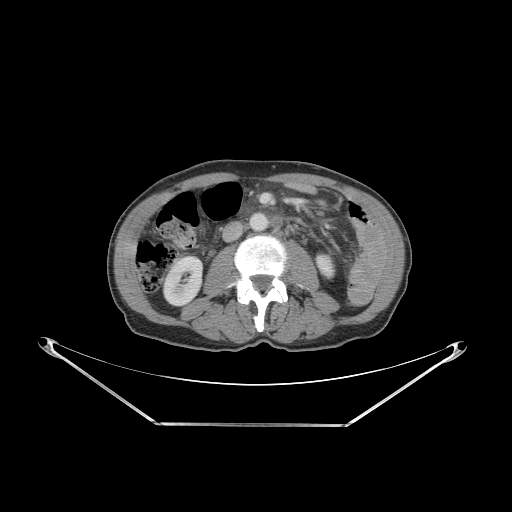

CT image
2 kidney regions are located at [164, 257, 201, 305], [317, 256, 332, 275]. The bone is bounded by [228, 236, 287, 331].